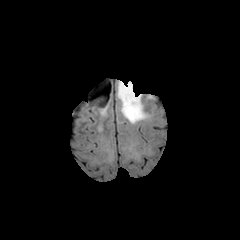
FLAIR MR.
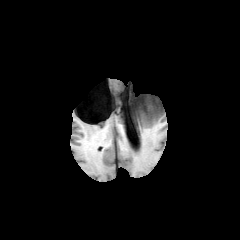
T1-weighted MR of the same slice.
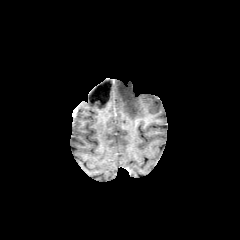
Post-contrast T1-weighted MR.
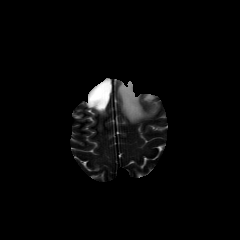
Same slice, T2-weighted magnetic resonance.
Head
Edema: bounding box box=[117, 82, 152, 123].